FLAIR MR image.
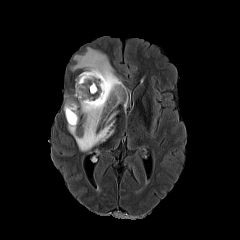
T1-weighted MR image.
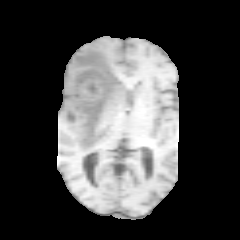
Post-contrast T1-weighted MR image.
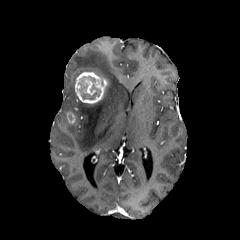
T2-weighted magnetic resonance.
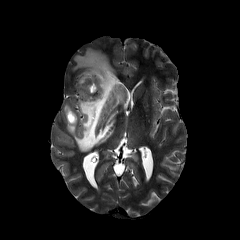
Head
Enhancing tumor: bounding box 65:111:77:124, 75:72:107:103.
Edema: bounding box 64:47:127:152.
Non-enhancing tumor core: bounding box 77:82:100:100.